FLAIR magnetic resonance.
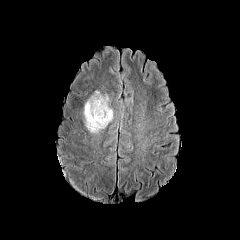
T1-weighted MRI.
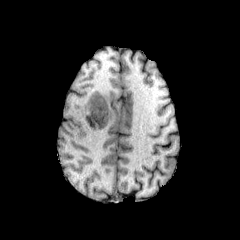
Post-contrast T1-weighted MRI.
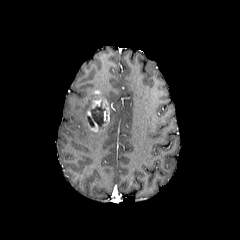
T2-weighted magnetic resonance.
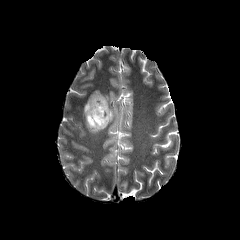
Head. 240x240 px.
Enhancing tumor at (x1=92, y1=90, x2=109, y2=125), (x1=87, y1=122, x2=98, y2=132).
Edema at (x1=84, y1=99, x2=91, y2=118).
Non-enhancing tumor core at (x1=85, y1=94, x2=107, y2=132).